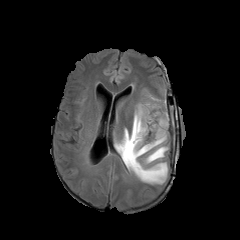
FLAIR MR image.
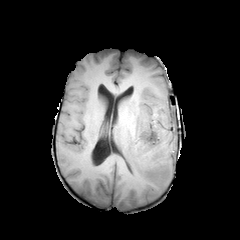
Same slice, T1-weighted MR.
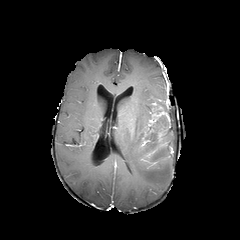
Post-contrast T1-weighted MR image of the same slice.
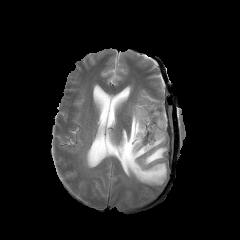
Same slice, T2-weighted MR.
240x240
Edema — l=114, t=91, r=169, b=186.
Non-enhancing tumor core — l=142, t=118, r=161, b=145.